Slice 71 of 155
FLAIR magnetic resonance.
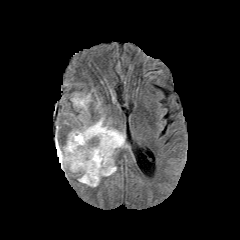
T1-weighted MR image.
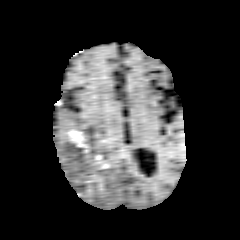
Post-contrast T1-weighted MRI.
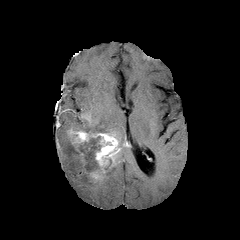
T2-weighted MR image.
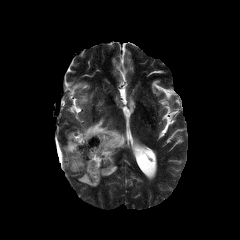
{"enhancing_tumor": ["(70,131,121,165)"], "edema": ["(72,93,89,113)", "(59,133,119,187)", "(74,117,125,137)"]}